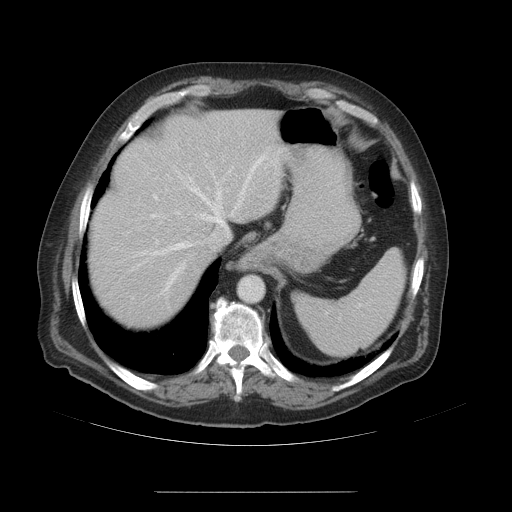
CT, Abdomen
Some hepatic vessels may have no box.
12 hepatic vessel regions are located at bbox=[135, 251, 146, 256]; bbox=[175, 211, 179, 213]; bbox=[151, 214, 157, 216]; bbox=[164, 264, 184, 292]; bbox=[151, 242, 191, 254]; bbox=[153, 195, 156, 198]; bbox=[216, 183, 218, 184]; bbox=[188, 177, 192, 183]; bbox=[240, 155, 265, 198]; bbox=[231, 167, 232, 168]; bbox=[189, 188, 229, 249]; bbox=[223, 178, 225, 179].